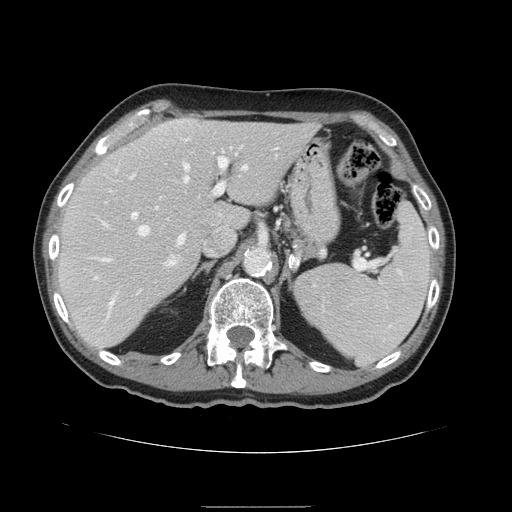

CT image | Liver
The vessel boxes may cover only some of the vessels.
Segmented structures:
• hepatic vessel (principal 15 of 18): 167,260,175,264; 204,241,215,254; 131,175,133,177; 104,223,108,226; 218,156,228,167; 243,165,247,168; 132,212,137,217; 103,258,109,260; 184,176,188,181; 138,226,149,235; 215,182,224,193; 178,234,184,243; 184,162,189,169; 210,212,239,246; 108,300,113,315